MRI slice, Medial temporal lobe

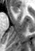 The anterior hippocampus appears at 11:6:18:12.